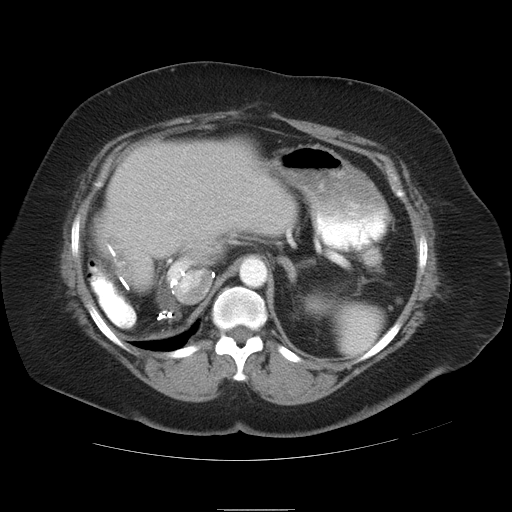 CT slice; Liver
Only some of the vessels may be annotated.
Liver tumor: left=100, top=233, right=134, bottom=271.